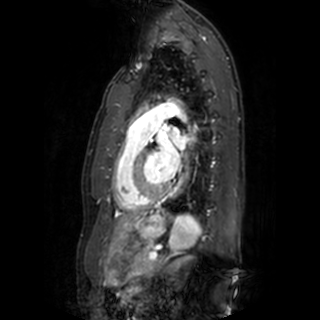 MRI slice; Cardiac
Annotated regions:
- left atrium: [169,127,184,149], [156,132,179,180]